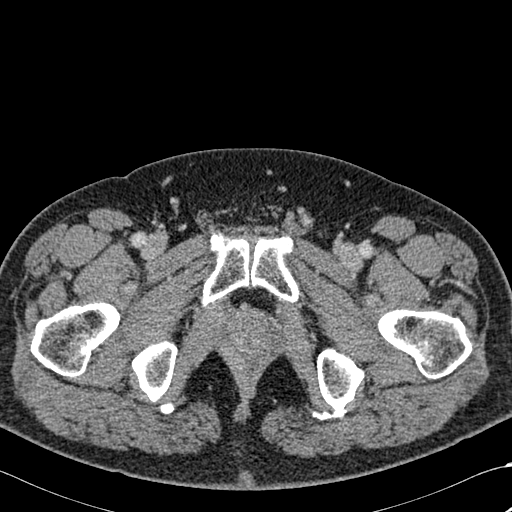

Computed tomography

Bone = 203, 235, 298, 303; 317, 349, 363, 418; 31, 302, 119, 376; 132, 341, 176, 401; 378, 309, 471, 378; 161, 403, 172, 412.